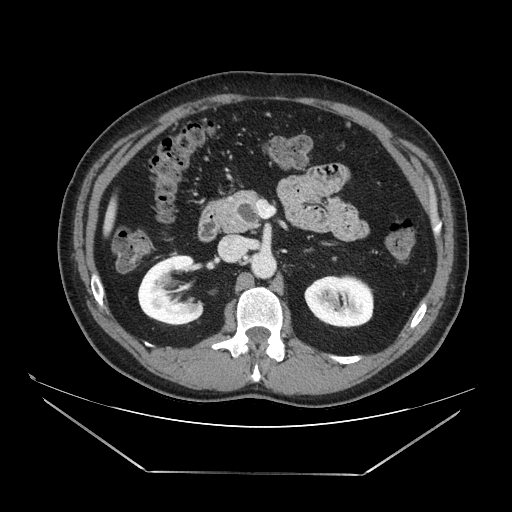
Abdomen. CT scan slice. 512x512.
The pancreas is bounded by left=213, top=191, right=259, bottom=233.